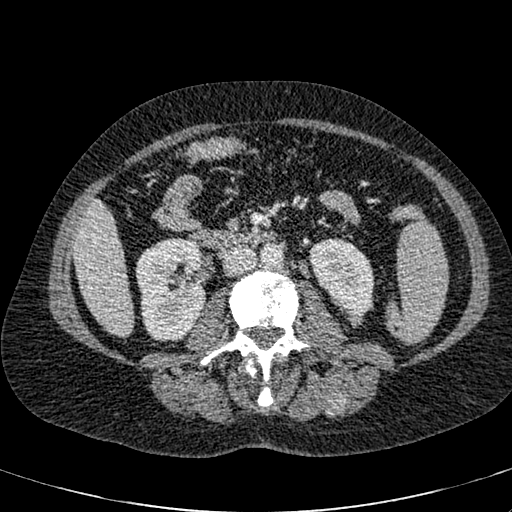 Abdomen, CT slice
Liver = [x1=75, y1=202, x2=133, y2=334].
Kidney = [x1=136, y1=238, x2=204, y2=340], [x1=310, y1=239, x2=373, y2=317].